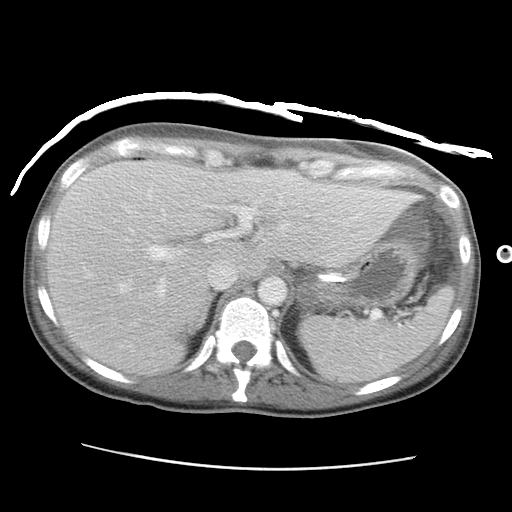 Image size 512x512, CT scan slice
The liver is bounded by l=45, t=159, r=423, b=376.